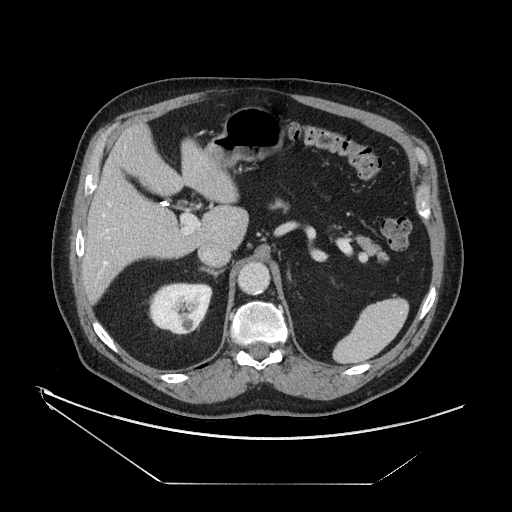
CT scan slice.

<segmentation>
  <pancreas>box(355, 234, 385, 259)</pancreas>
</segmentation>